FLAIR magnetic resonance.
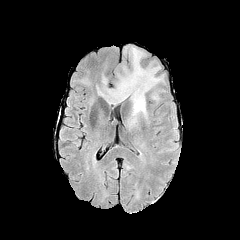
T1-weighted MRI.
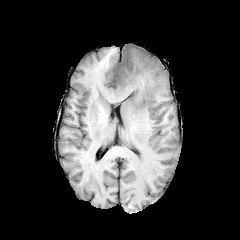
Post-contrast T1-weighted MR image.
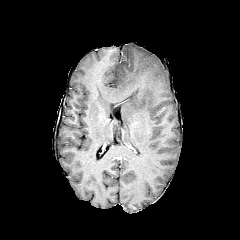
T2-weighted magnetic resonance.
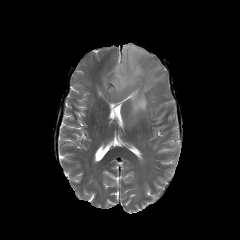
Brain
Edema at 104, 46, 162, 123.